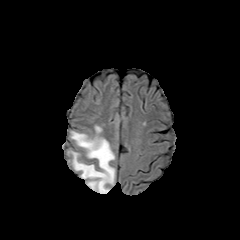
FLAIR magnetic resonance.
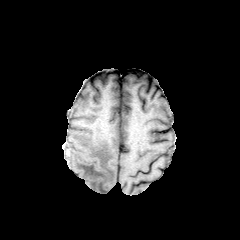
T1-weighted MR image of the same slice.
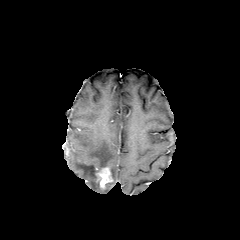
Post-contrast T1-weighted MR.
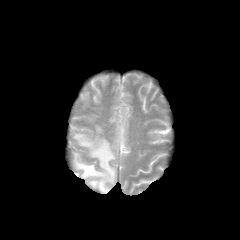
T2-weighted MR image of the same slice.
240x240 px
The enhancing tumor appears at l=96, t=168, r=112, b=189. The edema is located at l=70, t=131, r=116, b=193. The non-enhancing tumor core is at l=90, t=167, r=101, b=188.